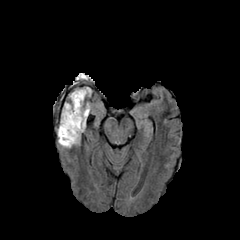
FLAIR MR image.
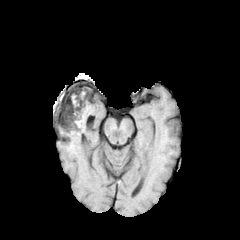
Same slice, T1-weighted MR.
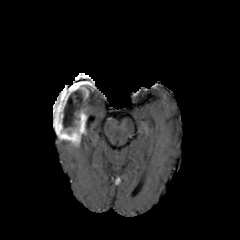
Post-contrast T1-weighted MRI of the same slice.
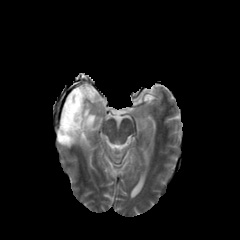
Same slice, T2-weighted MRI.
edema: (left=63, top=87, right=89, bottom=146) | non-enhancing tumor core: (left=59, top=102, right=79, bottom=137)